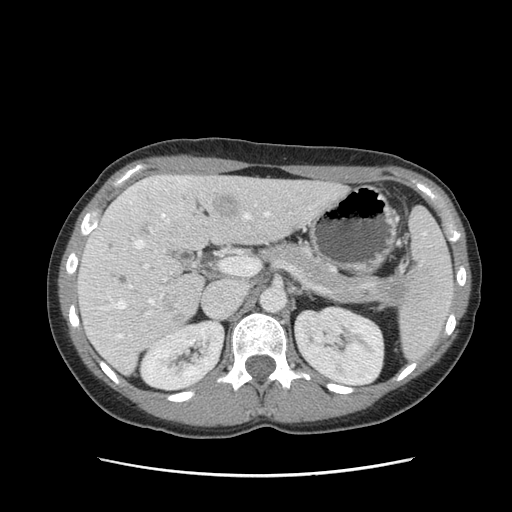 CT slice

{
  "pancreas": [
    "262,242,386,304"
  ],
  "pancreatic_tumor": [
    "377,275,411,308"
  ]
}